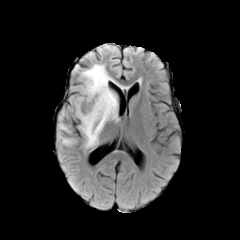
FLAIR MRI.
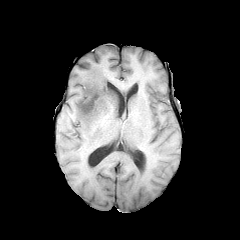
T1-weighted MR image.
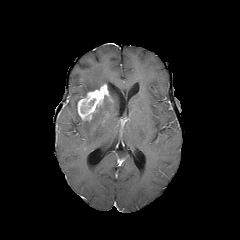
Post-contrast T1-weighted MR image.
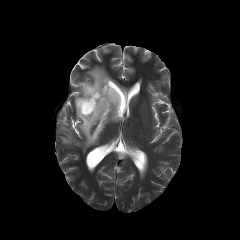
T2-weighted MRI of the same slice.
Brain
The enhancing tumor is at (x1=77, y1=84, x2=111, y2=121). 3 non-enhancing tumor core regions appear at (x1=76, y1=84, x2=99, y2=109), (x1=80, y1=100, x2=93, y2=111), (x1=108, y1=86, x2=115, y2=102). 4 edema regions are bounded by (x1=79, y1=95, x2=118, y2=148), (x1=80, y1=64, x2=126, y2=89), (x1=59, y1=134, x2=72, y2=145), (x1=58, y1=122, x2=69, y2=132).